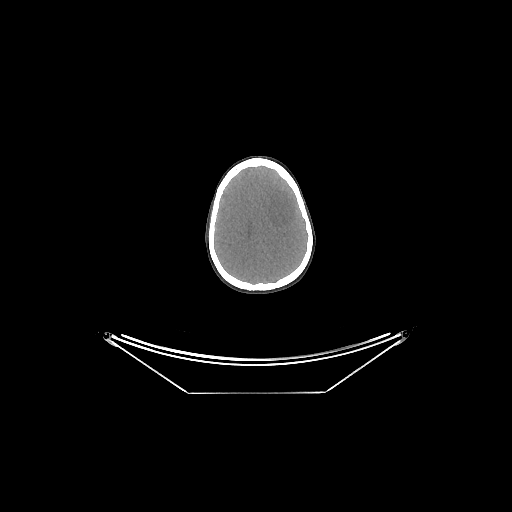

512x512 px, Computed tomography, Brain
The brain lies within [214,165,308,284].